Slice 105/155, Image size 240x240
FLAIR MRI.
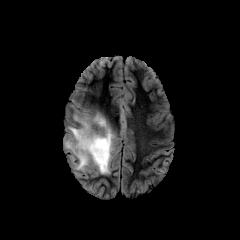
T1-weighted MR.
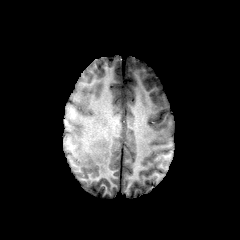
Post-contrast T1-weighted magnetic resonance.
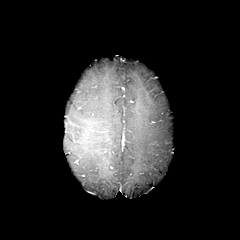
T2-weighted magnetic resonance.
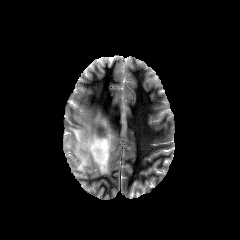
Edema = (left=66, top=114, right=114, bottom=175).